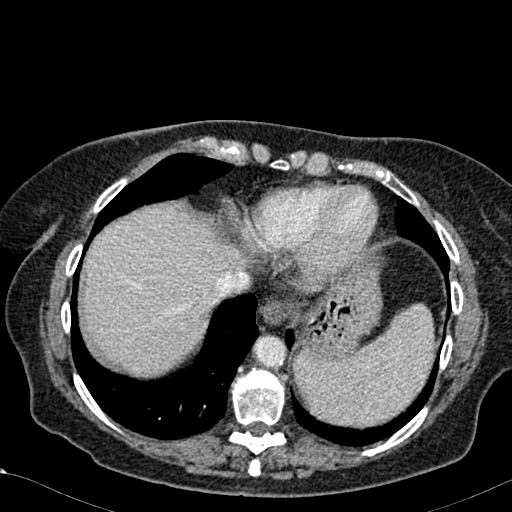 Abdomen. CT scan slice. * liver: (left=305, top=285, right=321, bottom=290), (left=83, top=205, right=242, bottom=372)